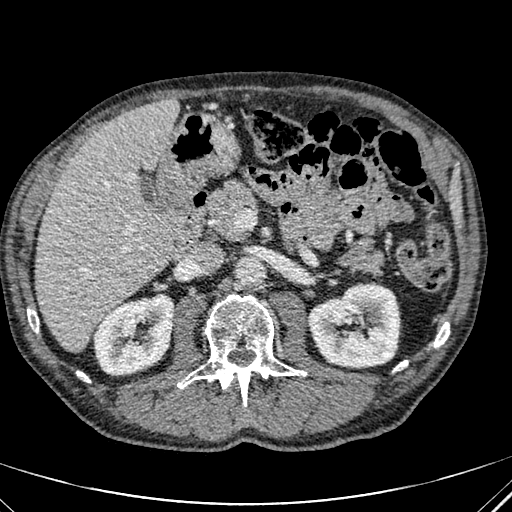
Liver; Computed tomography
{
  "liver": [
    "l=35, t=99, r=180, b=352"
  ],
  "kidney": [
    "l=95, t=295, r=172, b=374",
    "l=309, t=285, r=399, b=366"
  ]
}